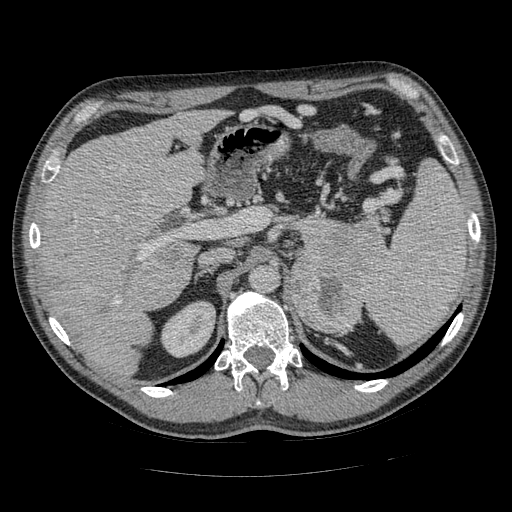 Computed tomography
{"pancreatic_tumor": ["291, 255, 362, 331"], "pancreas": ["302, 218, 382, 289", "292, 297, 345, 332"]}